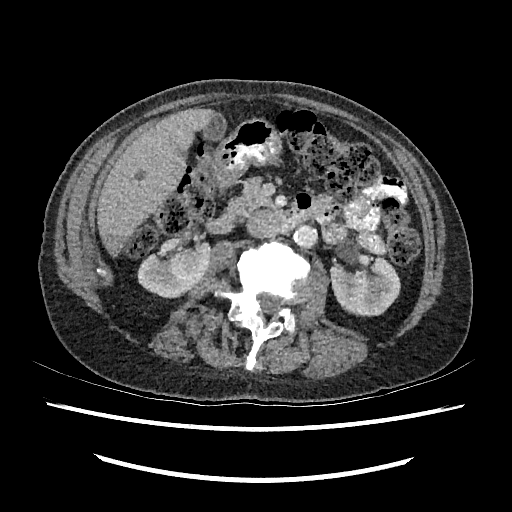 CT scan slice

Annotated regions:
* hepatic lesion: x1=136 y1=171 x2=145 y2=180, x1=106 y1=233 x2=126 y2=244
* liver: x1=99 y1=108 x2=212 y2=254
* kidney: x1=331 y1=255 x2=399 y2=314, x1=138 y1=243 x2=210 y2=297